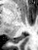

MR image | Medial temporal lobe
Posterior hippocampus at 12 34 24 41.